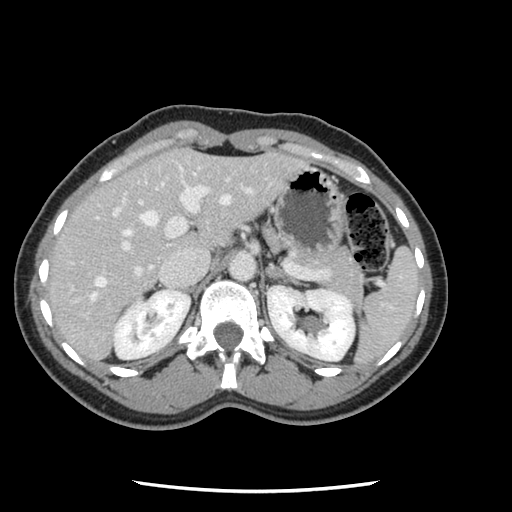
CT image
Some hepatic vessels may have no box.
13 hepatic vessel regions are located at box(95, 277, 105, 286); box(141, 210, 157, 225); box(180, 185, 207, 211); box(245, 188, 250, 191); box(91, 293, 95, 298); box(123, 229, 130, 235); box(220, 195, 228, 203); box(112, 208, 119, 214); box(123, 198, 124, 201); box(135, 267, 140, 274); box(165, 217, 185, 236); box(122, 241, 127, 248); box(180, 168, 181, 170).